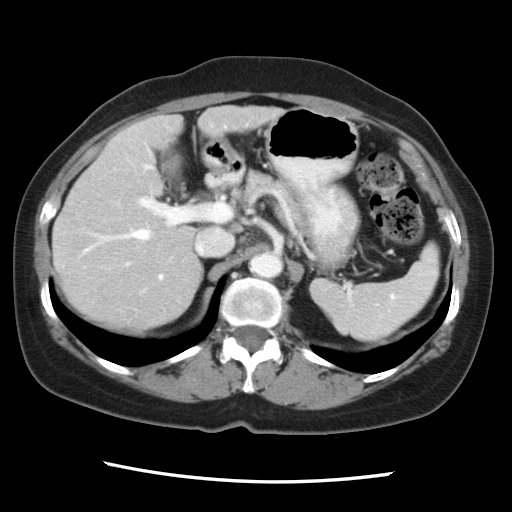

CT slice | 512x512 px

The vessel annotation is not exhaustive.
{
  "hepatic_vessel": [
    "(x1=196, y1=229, x2=232, y2=253)",
    "(x1=98, y1=226, x2=152, y2=242)",
    "(x1=125, y1=262, x2=130, y2=266)",
    "(x1=137, y1=194, x2=232, y2=226)",
    "(x1=142, y1=289, x2=145, y2=291)"
  ]
}